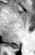 35x55. MR.

posterior_hippocampus:
  - (x1=12, y1=45, x2=19, y2=48)